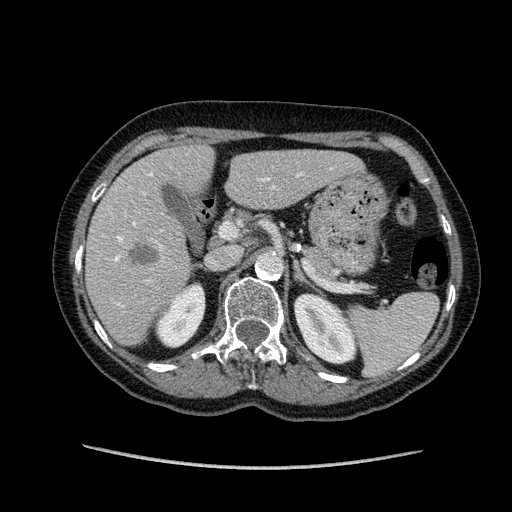

CT scan slice
kidney: (295,295,354,362), (158,285,204,345) | hepatic lesion: (127,243,157,264) | liver: (86,148,211,340), (225,151,356,207)